CT scan slice. Slice 37/124. 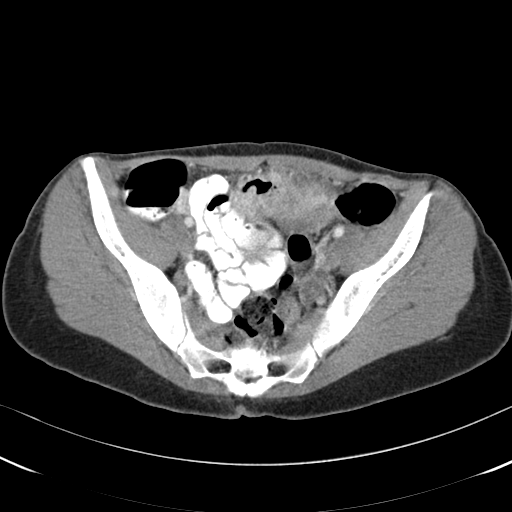
Colon tumor at box(233, 169, 334, 232).